FLAIR magnetic resonance.
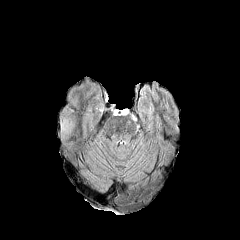
T1-weighted MRI.
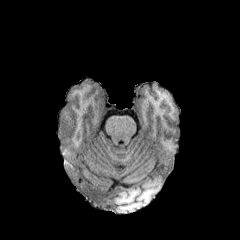
Post-contrast T1-weighted MRI.
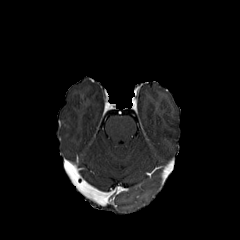
T2-weighted magnetic resonance.
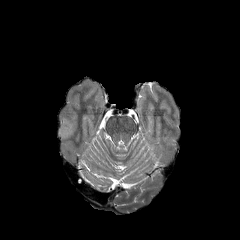
The edema is bounded by [60,121,73,134].